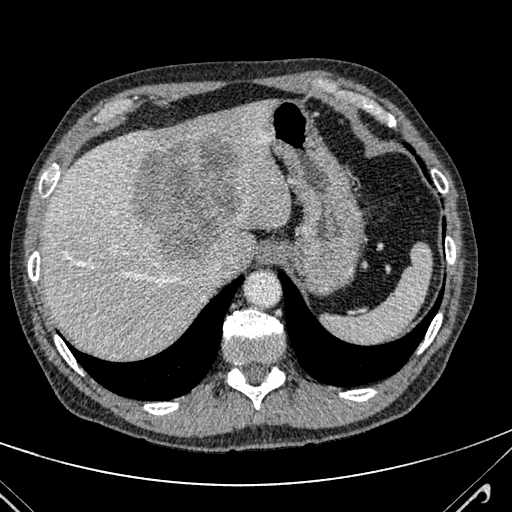
512x512 px. Abdomen. CT image.
Liver at (left=43, top=98, right=291, bottom=357).
Hepatic lesion at (left=132, top=135, right=245, bottom=264).